Image size 36x50; Slice 20 of 36; MRI slice

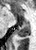 Segmented structures:
• posterior hippocampus: l=15, t=23, r=29, b=36